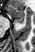 MRI, Image size 35x52, Hippocampus
Anterior hippocampus at l=11, t=5, r=25, b=19.
Posterior hippocampus at l=17, t=20, r=23, b=23.